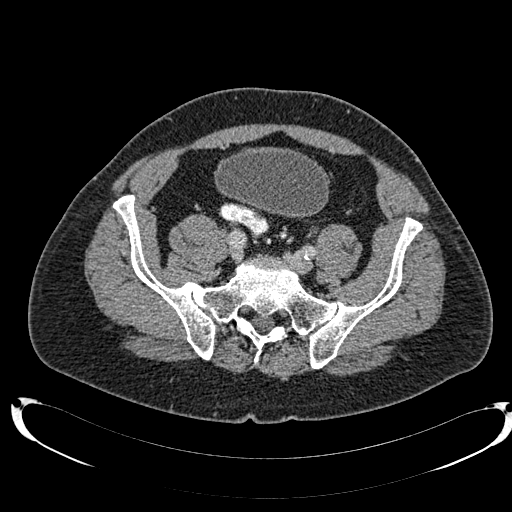
CT slice
urinary_bladder:
  - left=217, top=148, right=328, bottom=215